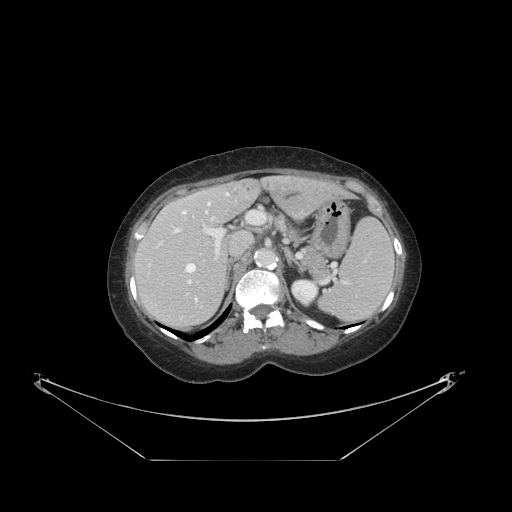

CT slice; Abdomen
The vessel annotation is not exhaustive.
Annotated regions:
- hepatic vessel: rect(157, 243, 160, 245); rect(195, 299, 196, 301); rect(182, 211, 185, 213); rect(205, 211, 207, 213); rect(173, 228, 178, 232); rect(188, 281, 190, 282); rect(211, 217, 214, 220); rect(203, 225, 223, 250); rect(185, 264, 194, 271); rect(246, 210, 265, 223); rect(226, 193, 228, 194); rect(208, 202, 210, 204)